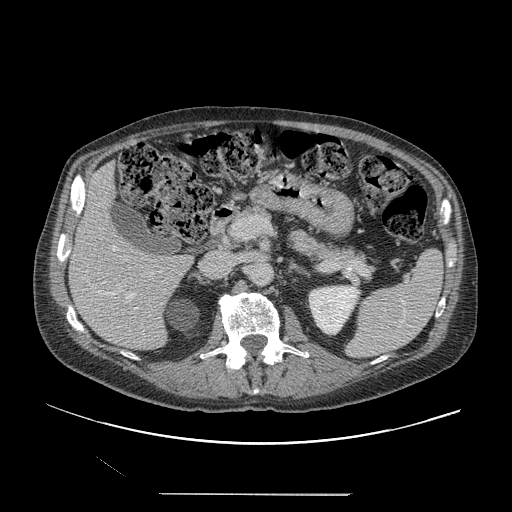

512x512 px | Computed tomography
{
  "pancreas": [
    "x1=239, y1=206, x2=272, y2=222",
    "x1=285, y1=227, x2=366, y2=262"
  ]
}